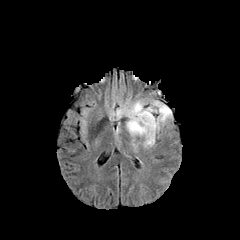
FLAIR MRI.
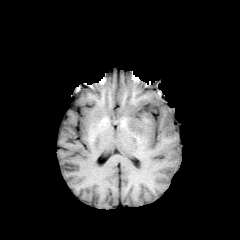
Same slice, T1-weighted magnetic resonance.
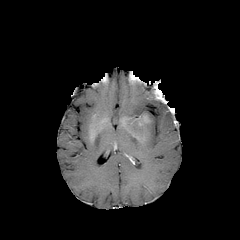
Post-contrast T1-weighted magnetic resonance.
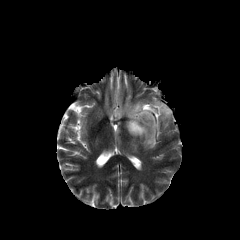
Same slice, T2-weighted MRI.
Brain; 240x240
Segmented structures:
- non-enhancing tumor core: rect(138, 115, 147, 124)
- edema: rect(120, 95, 173, 151)